Abdomen, CT

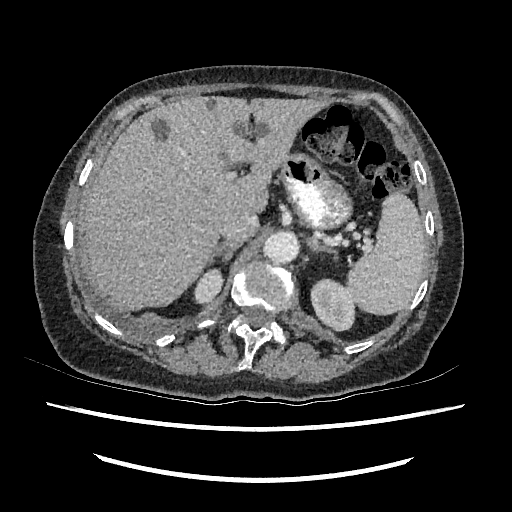 2 kidney regions are bounded by {"x1": 195, "y1": 270, "x2": 222, "y2": 302}, {"x1": 311, "y1": 280, "x2": 359, "y2": 330}. The liver lies within {"x1": 87, "y1": 97, "x2": 327, "y2": 309}. 4 liver lesion regions are located at {"x1": 235, "y1": 124, "x2": 248, "y2": 137}, {"x1": 256, "y1": 127, "x2": 266, "y2": 136}, {"x1": 207, "y1": 99, "x2": 215, "y2": 107}, {"x1": 153, "y1": 119, "x2": 168, "y2": 139}.